FLAIR MR.
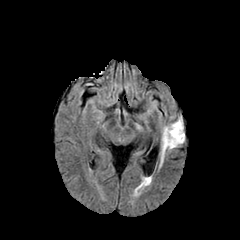
T1-weighted MR.
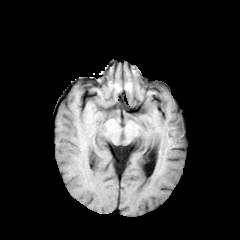
Post-contrast T1-weighted MR image.
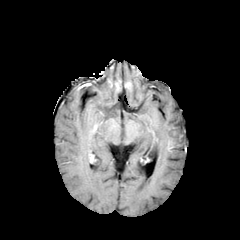
T2-weighted MR.
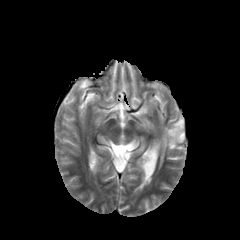
Head | 240x240 px
The edema appears at {"x1": 160, "y1": 116, "x2": 184, "y2": 163}.